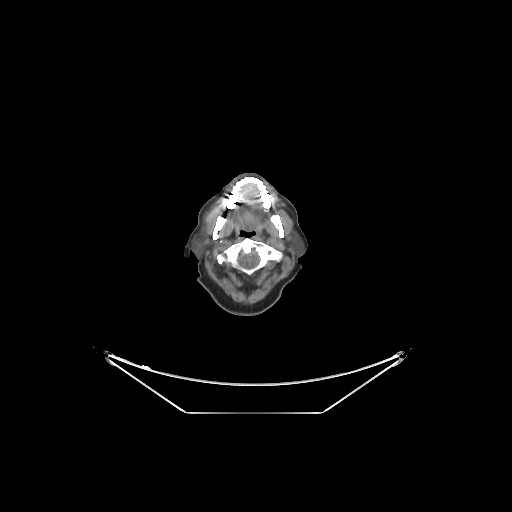 CT slice; Image size 512x512

brain:
  - x1=237 y1=249 x2=260 y2=269